CT scan slice

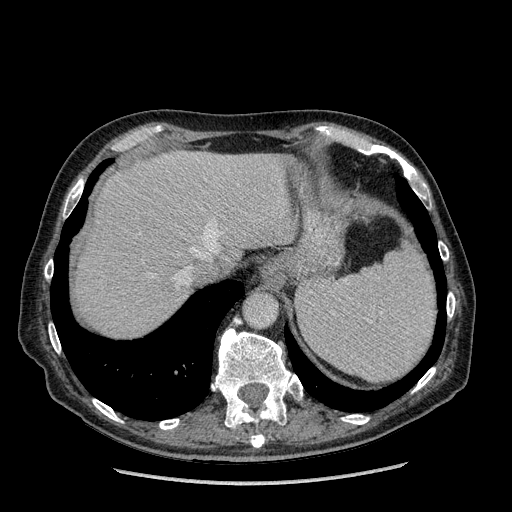 • liver: (x1=76, y1=151, x2=293, y2=338)